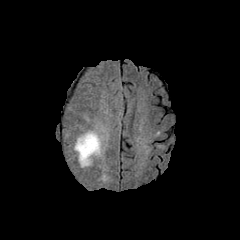
FLAIR MR.
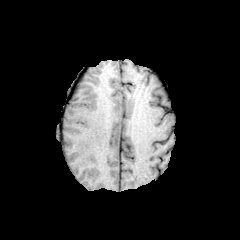
T1-weighted MR.
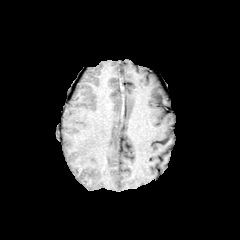
Post-contrast T1-weighted MR of the same slice.
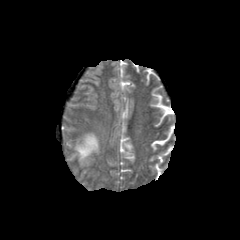
T2-weighted MR of the same slice.
Brain | 240x240 px
Edema at x1=74 y1=131 x2=100 y2=166.